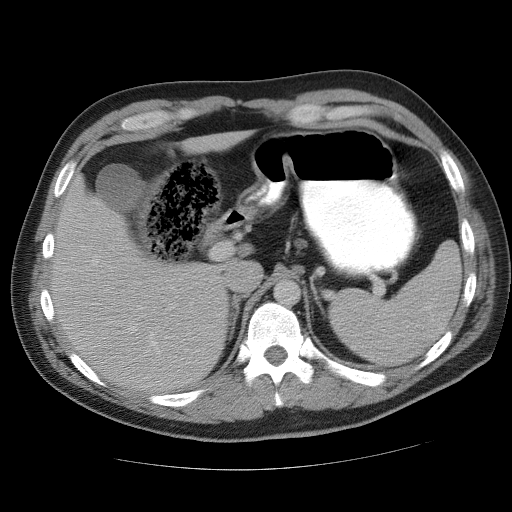 CT image
The spleen appears at box(330, 243, 461, 365).